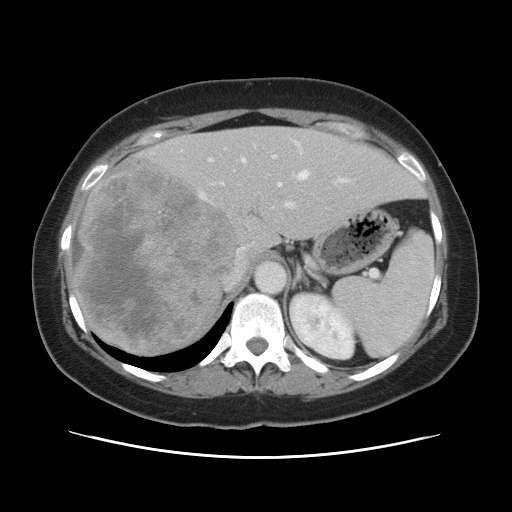 Computed tomography. Abdomen.

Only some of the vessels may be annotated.
Findings:
• liver tumor: 78, 157, 241, 351
• hepatic vessel: 294, 141, 299, 146; 278, 183, 280, 185; 224, 238, 256, 289; 299, 149, 301, 152; 209, 159, 213, 161; 283, 201, 295, 207; 200, 193, 204, 196; 335, 178, 349, 184; 254, 144, 255, 146; 212, 182, 223, 184; 299, 171, 308, 178; 241, 158, 245, 162; 273, 155, 275, 156